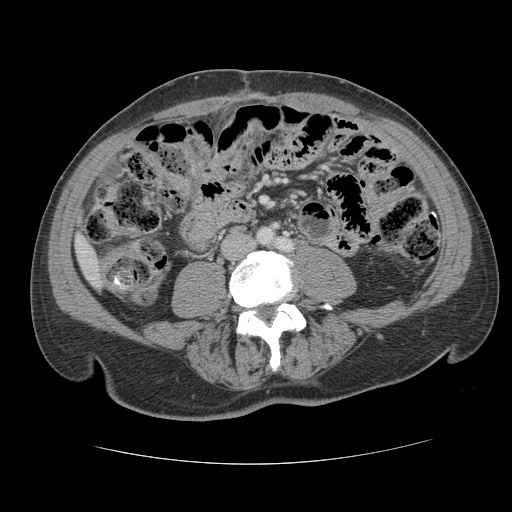
CT slice. Liver.

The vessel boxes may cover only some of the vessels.
hepatic vessel: [x1=82, y1=251, x2=85, y2=251]